CT image. Slice index 88. Field of view 373 mm wide, 0.80 mm slice spacing.
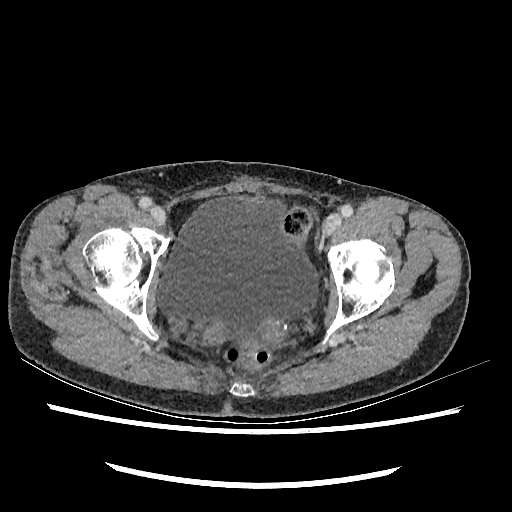

Segmented structures:
* urinary bladder: box=[156, 196, 317, 343]